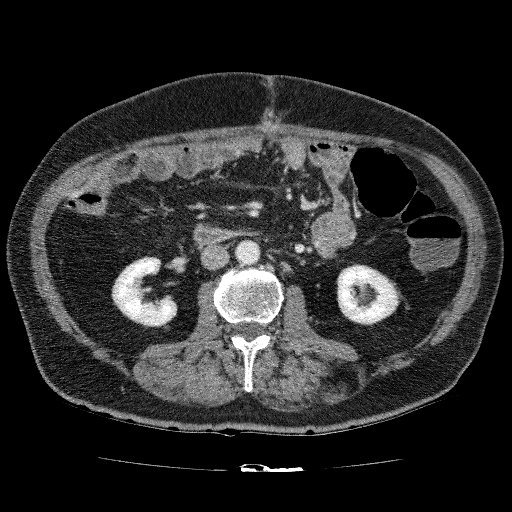

512x512 | CT slice
Kidney: x1=112, y1=257, x2=176, y2=326; x1=337, y1=265, x2=398, y2=324.